Slice index 46, CT slice 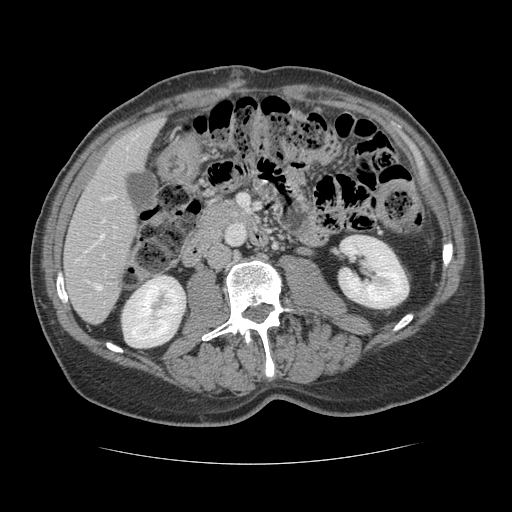
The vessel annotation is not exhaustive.
8 hepatic vessel regions are bounded by {"x1": 93, "y1": 234, "x2": 103, "y2": 245}, {"x1": 101, "y1": 195, "x2": 115, "y2": 199}, {"x1": 113, "y1": 226, "x2": 115, "y2": 227}, {"x1": 95, "y1": 284, "x2": 101, "y2": 289}, {"x1": 88, "y1": 246, "x2": 92, "y2": 249}, {"x1": 84, "y1": 250, "x2": 87, "y2": 253}, {"x1": 102, "y1": 219, "x2": 104, "y2": 221}, {"x1": 75, "y1": 258, "x2": 78, "y2": 260}.